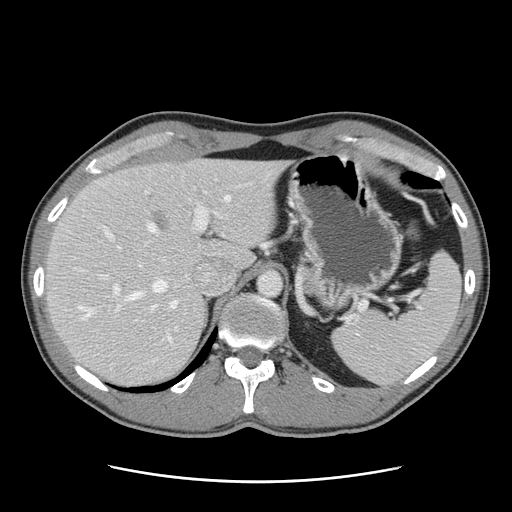 CT

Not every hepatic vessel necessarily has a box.
Most prominent 15 of 23 hepatic vessel regions: bounding box 102:226:111:237, 110:363:112:368, 100:275:106:278, 147:223:155:231, 166:334:171:342, 116:304:119:309, 114:285:118:294, 169:300:176:308, 128:292:141:299, 150:306:155:309, 152:280:166:291, 194:206:209:229, 225:195:229:201, 215:212:220:216, 77:305:93:319.
Liver tumor: bounding box 153:213:167:229.